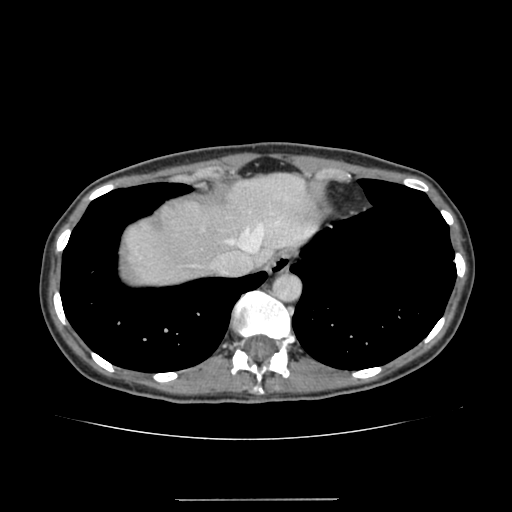 CT slice; Liver
The liver is at [x1=125, y1=171, x2=317, y2=286].